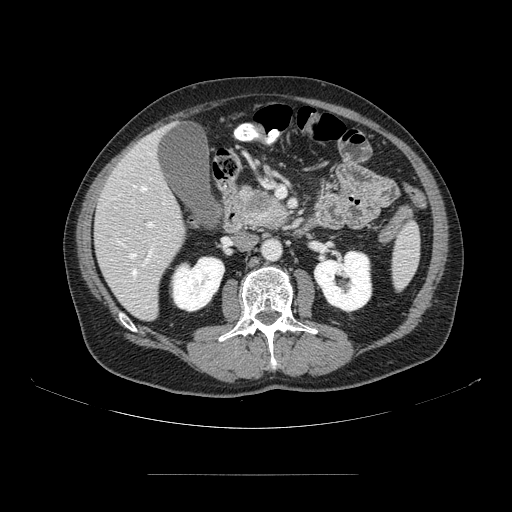
512x512; CT; Abdomen
Pancreas at (239,187,291,230).
Pancreatic tumor at (243,191,271,212).